Medial temporal lobe; Slice 9 of 36; MR image
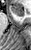

Anterior hippocampus — (x1=11, y1=6, x2=23, y2=15).